512x512 px, Computed tomography
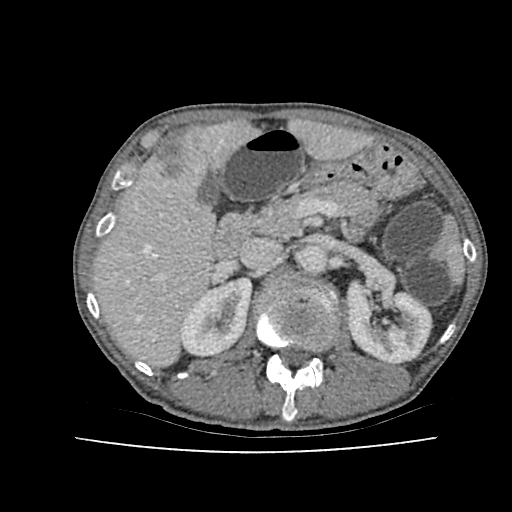
Focal liver lesion = region(155, 139, 184, 178).
Kidney = region(181, 278, 250, 355); region(349, 283, 430, 362).
Liver = region(96, 122, 255, 363); region(292, 122, 368, 156).